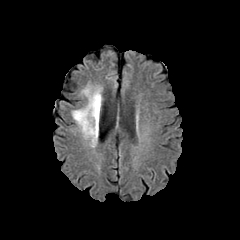
FLAIR MR image.
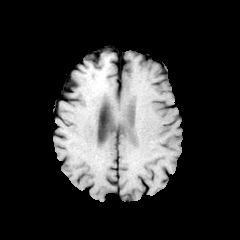
Same slice, T1-weighted magnetic resonance.
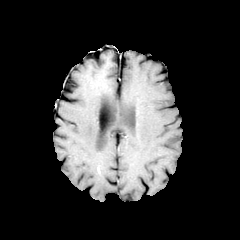
Post-contrast T1-weighted MR image of the same slice.
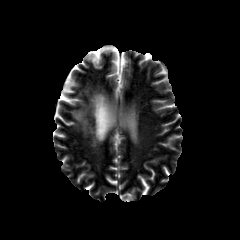
T2-weighted MR image.
Head
<segmentation>
  <edema>(72, 83, 103, 147)</edema>
</segmentation>